34x51. MRI slice. Field of view 34x51 mm.
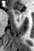 {
  "anterior_hippocampus": [
    "box=[15, 10, 19, 14]"
  ]
}